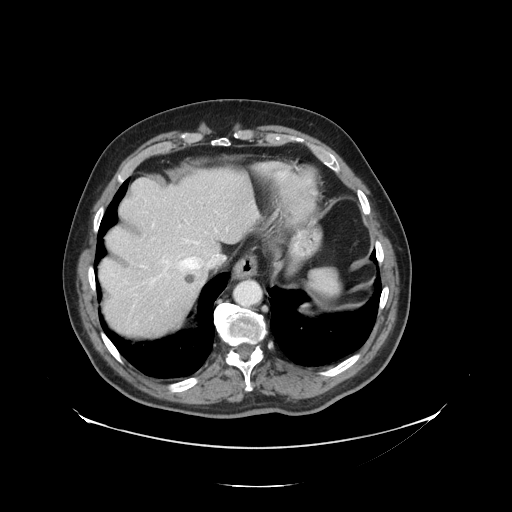 CT scan slice; Liver
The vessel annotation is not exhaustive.
<segmentation>
  <liver_tumor>bbox=[186, 274, 194, 282]</liver_tumor>
  <hepatic_vessel>bbox=[167, 301, 169, 302]; bbox=[163, 260, 170, 269]; bbox=[188, 265, 201, 277]; bbox=[152, 238, 153, 239]; bbox=[150, 279, 155, 285]; bbox=[164, 273, 167, 276]; bbox=[215, 229, 216, 231]; bbox=[190, 241, 198, 244]; bbox=[207, 255, 218, 268]; bbox=[141, 266, 144, 267]; bbox=[152, 225, 154, 227]; bbox=[191, 273, 207, 287]</hepatic_vessel>
</segmentation>